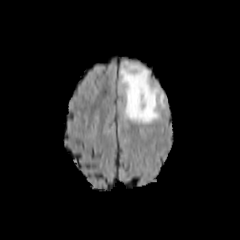
FLAIR MR.
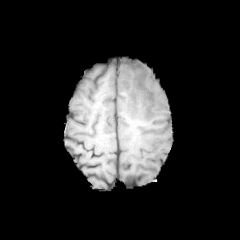
T1-weighted MR of the same slice.
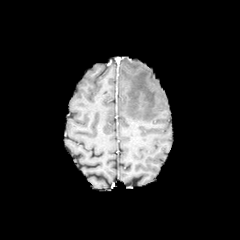
Post-contrast T1-weighted MR image.
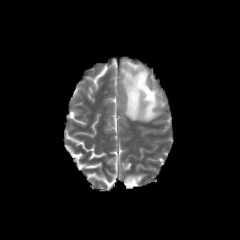
T2-weighted MRI.
edema: {"x1": 121, "y1": 63, "x2": 159, "y2": 123}